Head | Field of view 240x240 mm | Image size 240x240
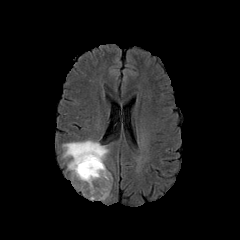
FLAIR MR.
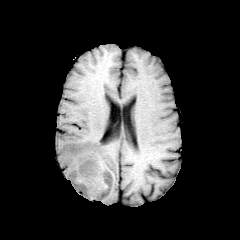
T1-weighted MR image of the same slice.
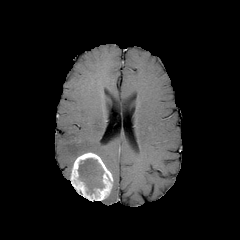
Post-contrast T1-weighted MRI.
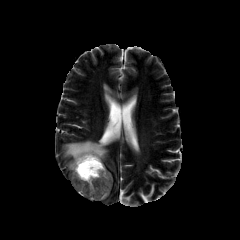
T2-weighted MR image.
Enhancing tumor: bounding box l=70, t=152, r=112, b=200.
Edema: bounding box l=62, t=139, r=108, b=173.
Non-enhancing tumor core: bounding box l=78, t=158, r=104, b=191.